Field of view 240 mm wide, 1.00 mm slice spacing, Head, 240x240, Slice index 68
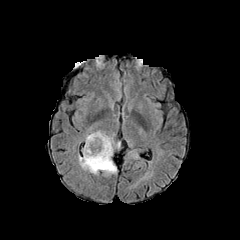
FLAIR MR image.
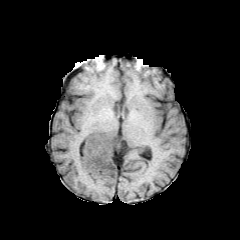
T1-weighted MR.
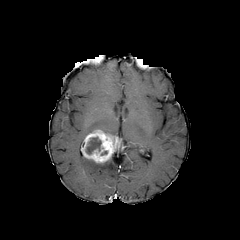
Post-contrast T1-weighted magnetic resonance of the same slice.
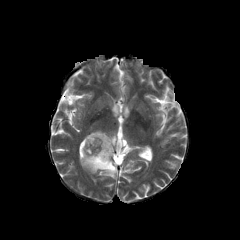
T2-weighted MR of the same slice.
{
  "non-enhancing_tumor_core": [
    "x1=87, y1=138, x2=101, y2=153"
  ],
  "edema": [
    "x1=78, y1=155, x2=117, y2=176",
    "x1=128, y1=144, x2=139, y2=159"
  ],
  "enhancing_tumor": [
    "x1=81, y1=130, x2=123, y2=163"
  ]
}